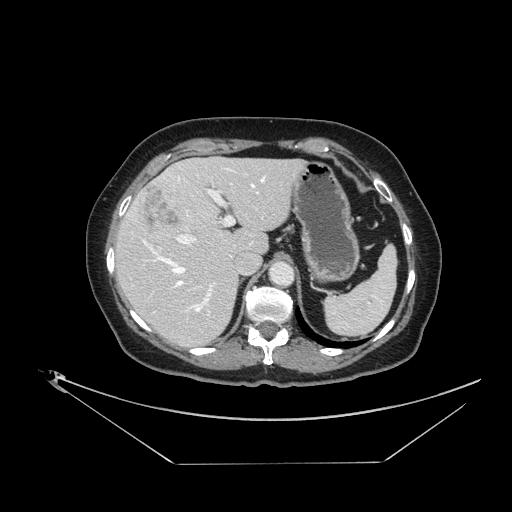 512x512 | CT scan slice
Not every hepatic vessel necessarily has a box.
Annotated regions:
* liver tumor: <bbox>133, 186, 181, 229</bbox>
* hepatic vessel: <bbox>210, 191, 223, 203</bbox>, <bbox>187, 211, 188, 215</bbox>, <bbox>175, 280, 183, 286</bbox>, <bbox>142, 239, 185, 273</bbox>, <bbox>191, 283, 213, 311</bbox>, <bbox>186, 309, 188, 310</bbox>, <bbox>224, 216, 234, 224</bbox>, <bbox>176, 235, 195, 244</bbox>, <bbox>262, 177, 263, 180</bbox>